Medial temporal lobe. MR image. 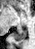

posterior_hippocampus:
  - 14, 29, 26, 40